Computed tomography 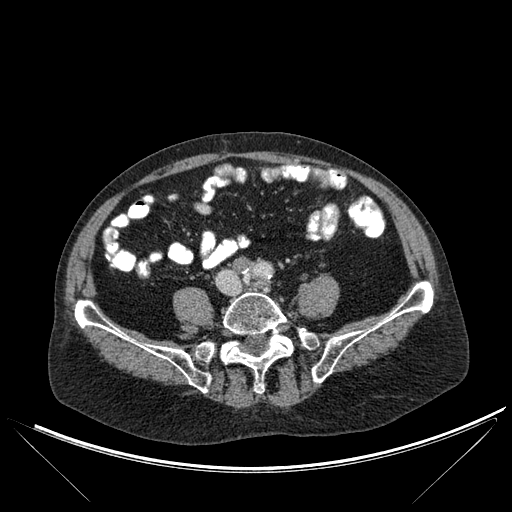 5 bone regions appear at 220, 293, 293, 393; 75, 300, 210, 392; 196, 342, 214, 361; 312, 281, 433, 382; 298, 328, 314, 348.